MRI slice

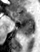
Posterior hippocampus: <box>20,22,32,37</box>.
Anterior hippocampus: <box>9,11,32,21</box>.